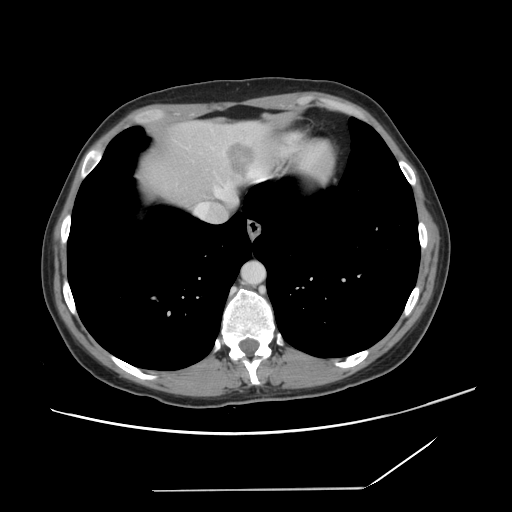 Computed tomography, Abdomen
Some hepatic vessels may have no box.
hepatic vessel: l=219, t=191, r=224, b=194; l=249, t=167, r=267, b=179 | liver tumor: l=229, t=146, r=255, b=177